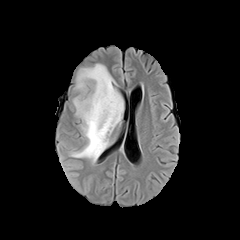
FLAIR MR.
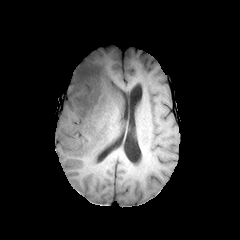
Same slice, T1-weighted MR.
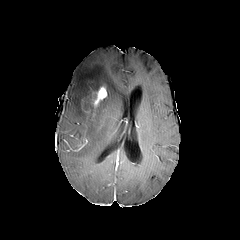
Post-contrast T1-weighted MRI.
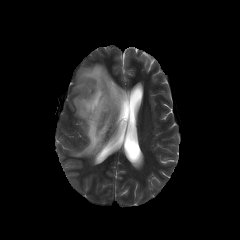
T2-weighted MR.
240x240 px
Edema: l=70, t=64, r=123, b=163.
Enhancing tumor: l=92, t=86, r=106, b=105.
Non-enhancing tumor core: l=92, t=68, r=101, b=79; l=81, t=84, r=105, b=112.